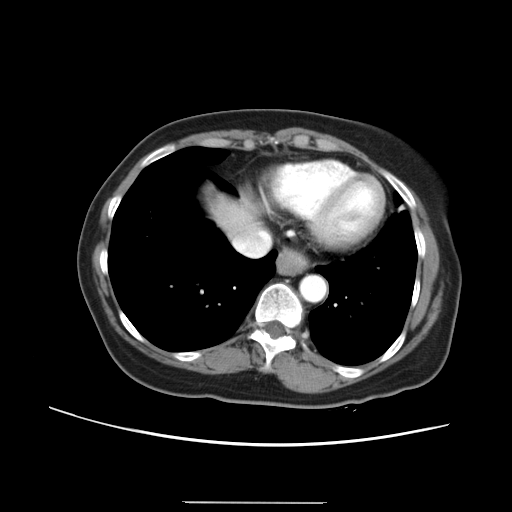 512x512 px; Computed tomography
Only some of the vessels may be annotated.
<segmentation>
  <hepatic_vessel>257:231:258:233</hepatic_vessel>
</segmentation>